Slice index 22, Hippocampus, MRI
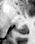 Posterior hippocampus at x1=16 y1=25 x2=27 y2=34.